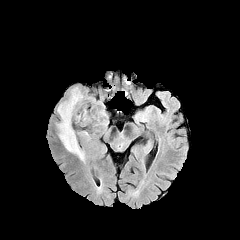
FLAIR MRI.
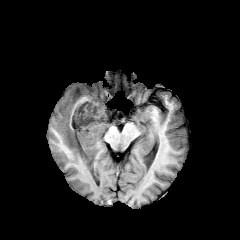
T1-weighted magnetic resonance of the same slice.
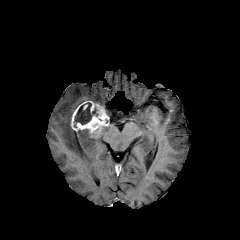
Post-contrast T1-weighted MRI of the same slice.
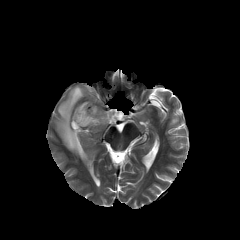
T2-weighted MR image.
Image size 240x240
• enhancing tumor: bbox(71, 101, 109, 134)
• edema: bbox(80, 131, 90, 140); bbox(56, 87, 85, 163)
• non-enhancing tumor core: bbox(75, 102, 97, 124)